CT 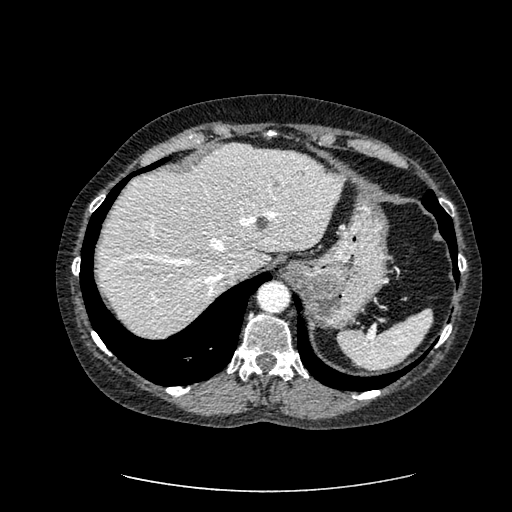

Segmented structures:
* liver lesion: 255, 216, 268, 230
* liver: 95, 144, 341, 336